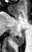

Hippocampus; Magnetic resonance

Posterior hippocampus — [x1=13, y1=30, x2=24, y2=45].